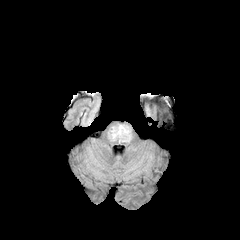
FLAIR MR.
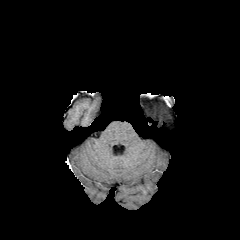
T1-weighted MR.
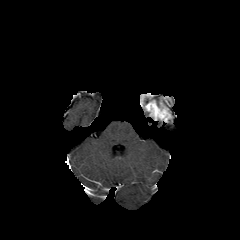
Post-contrast T1-weighted magnetic resonance of the same slice.
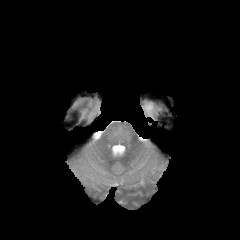
T2-weighted MR.
Head. Image size 240x240.
Enhancing tumor at [146, 103, 158, 116].